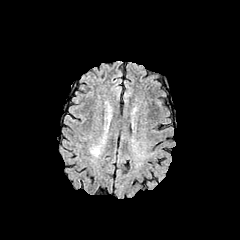
FLAIR MR.
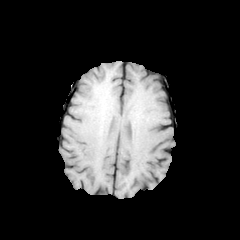
T1-weighted MR image.
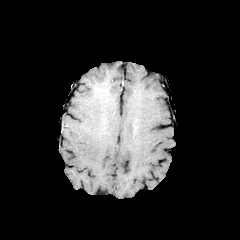
Post-contrast T1-weighted MR image.
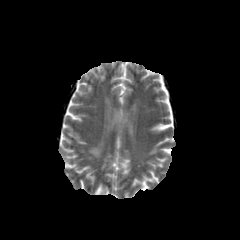
T2-weighted MR.
Head.
Segmented structures:
- edema: 90,144,101,157